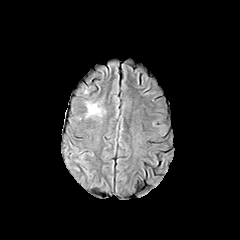
FLAIR MR.
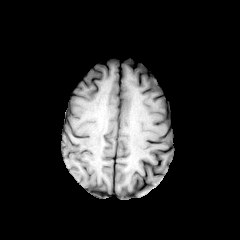
T1-weighted MR.
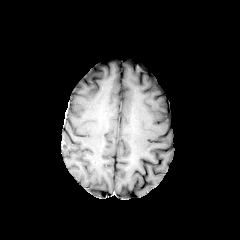
Post-contrast T1-weighted MRI.
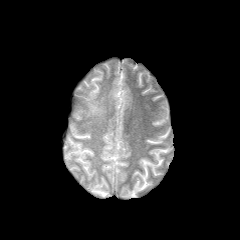
T2-weighted magnetic resonance.
Image size 240x240
{
  "edema": [
    "(86,101,104,117)"
  ]
}